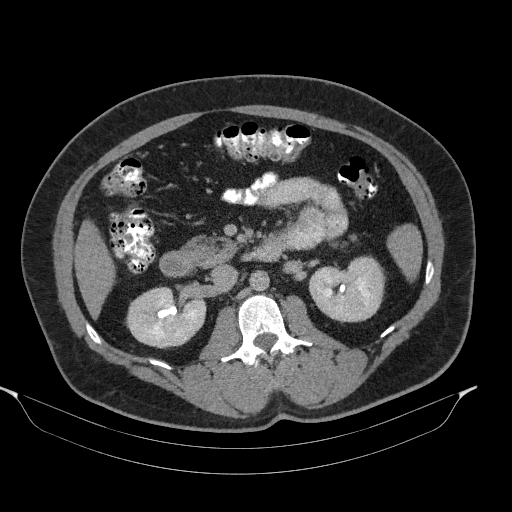 Abdomen, CT

The pancreas is located at 184 233 236 268.